CT scan slice

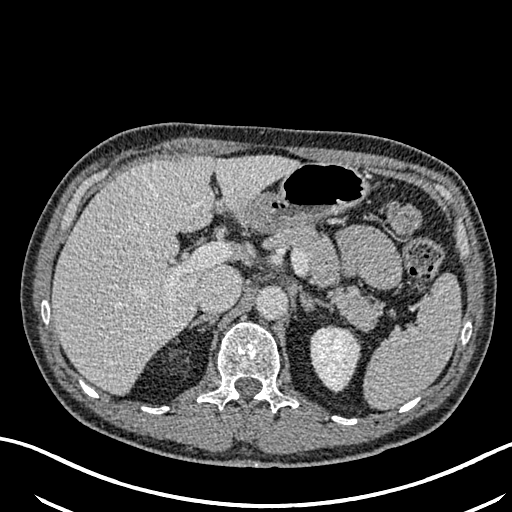

Kidney at 311:328:358:390.
Liver at 52:155:299:393.